FLAIR MR image.
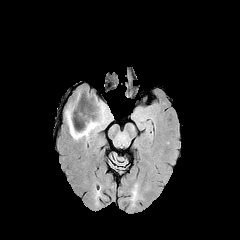
T1-weighted MRI.
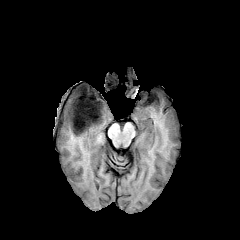
Post-contrast T1-weighted MRI.
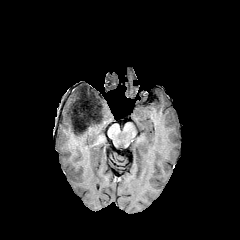
T2-weighted MR.
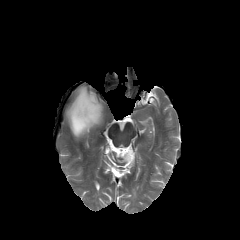
Brain
* non-enhancing tumor core: {"x1": 74, "y1": 96, "x2": 102, "y2": 133}
* edema: {"x1": 74, "y1": 100, "x2": 108, "y2": 142}, {"x1": 65, "y1": 105, "x2": 75, "y2": 133}